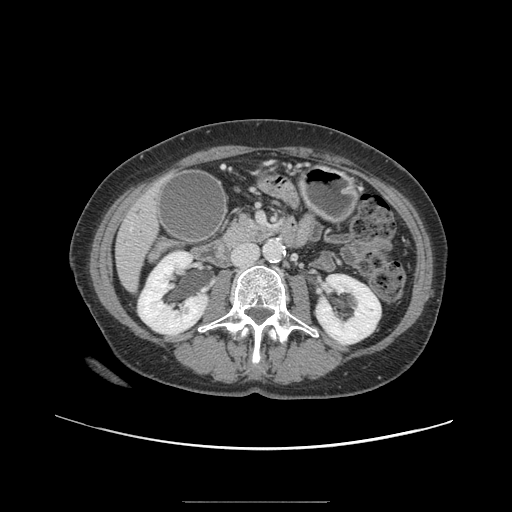

CT

The pancreas is located at 224:215:278:246.